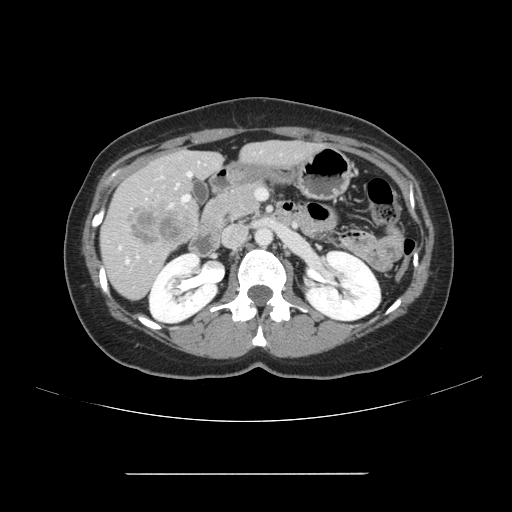

CT slice
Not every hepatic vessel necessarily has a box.
The liver tumor is located at box=[130, 208, 183, 242]. 6 hepatic vessel regions are located at box=[126, 259, 128, 263]; box=[187, 172, 191, 176]; box=[175, 184, 178, 188]; box=[182, 195, 189, 201]; box=[118, 247, 120, 249]; box=[170, 204, 172, 205].